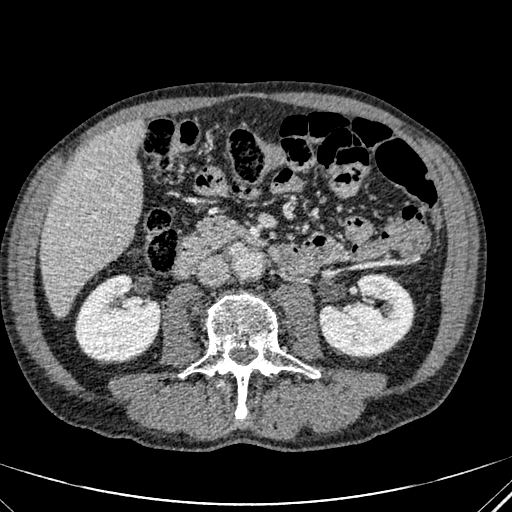 CT, Image size 512x512

The liver is located at box=[40, 120, 143, 316]. 2 kidney regions are bounded by box=[76, 276, 159, 359]; box=[320, 275, 412, 355].